512x512, CT image, Field of view 358 mm wide, 0.70 mm slice spacing 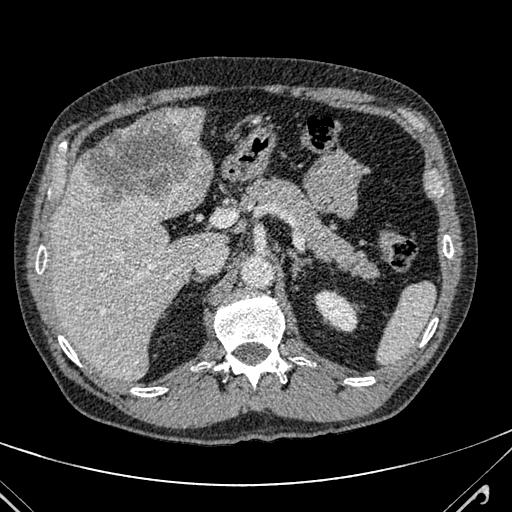 3 liver regions appear at (x1=164, y1=108, x2=204, y2=147), (x1=118, y1=119, x2=143, y2=131), (x1=49, y1=159, x2=227, y2=379). The focal liver lesion is located at (x1=78, y1=110, x2=211, y2=205).